Abdomen. 512x512. Computed tomography. 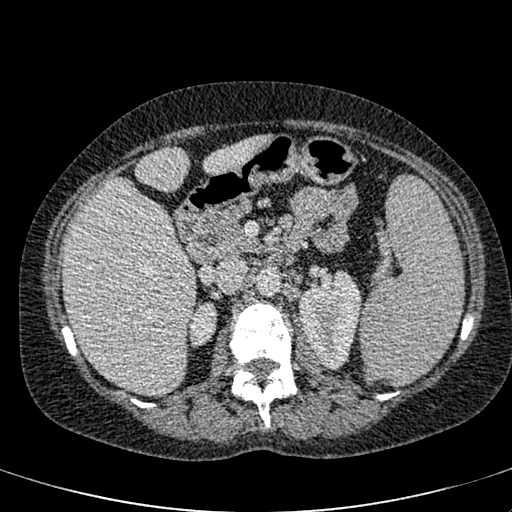 kidney:
  - [190, 303, 216, 343]
  - [299, 271, 360, 368]
liver:
  - [65, 178, 194, 393]
  - [204, 135, 272, 173]
  - [135, 148, 187, 190]